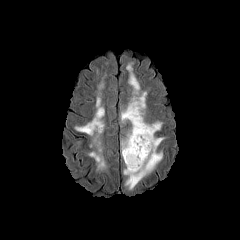
FLAIR MRI.
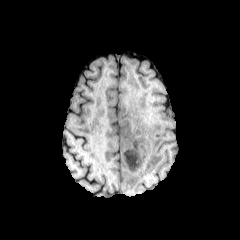
T1-weighted MR image.
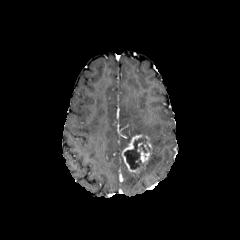
Post-contrast T1-weighted MR.
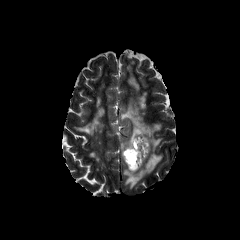
T2-weighted MR image.
Head
{
  "non-enhancing_tumor_core": [
    "(124,138,147,169)"
  ],
  "edema": [
    "(129,74,140,94)",
    "(121,92,162,189)",
    "(74,97,104,136)",
    "(89,153,104,167)"
  ],
  "enhancing_tumor": [
    "(122,134,152,172)"
  ]
}